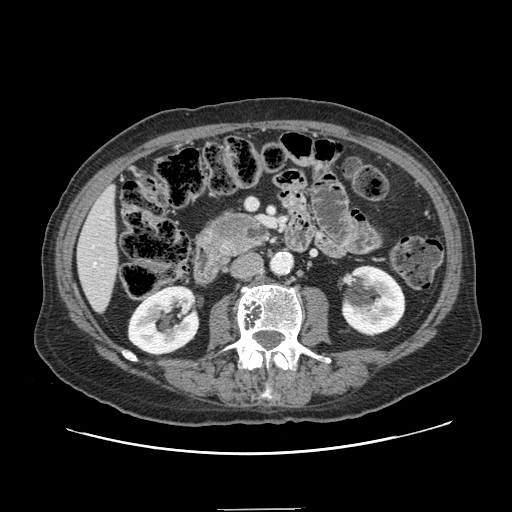
CT, Abdomen, 512x512
Segmented structures:
• pancreas: 207:210:266:257
• pancreatic tumor: 210:215:251:240